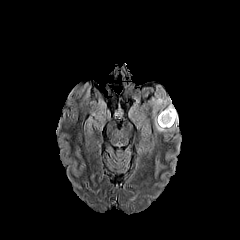
FLAIR MRI.
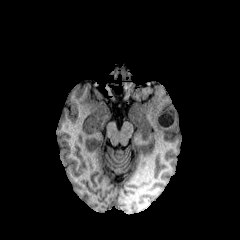
T1-weighted MR image.
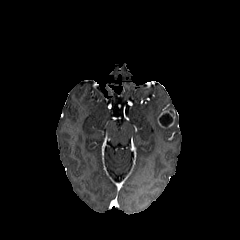
Post-contrast T1-weighted MR of the same slice.
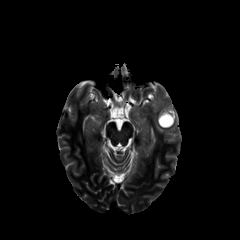
T2-weighted MR.
Image size 240x240
The edema is at 135 86 179 145. The non-enhancing tumor core lies within 159 113 172 126. The enhancing tumor is located at 157 109 175 127.